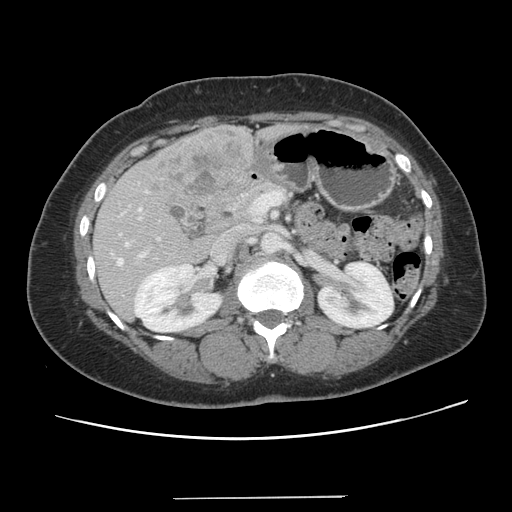

Liver. 512x512 px. CT scan slice. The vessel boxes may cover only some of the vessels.
The liver tumor is located at (x1=152, y1=128, x2=243, y2=196). 8 hepatic vessel regions appear at (x1=125, y1=242, x2=128, y2=245), (x1=138, y1=217, x2=141, y2=219), (x1=140, y1=252, x2=146, y2=256), (x1=122, y1=212, x2=124, y2=213), (x1=119, y1=233, x2=121, y2=235), (x1=157, y1=237, x2=159, y2=240), (x1=117, y1=259, x2=122, y2=265), (x1=138, y1=208, x2=141, y2=211).